FLAIR magnetic resonance.
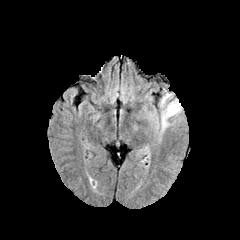
T1-weighted MR image.
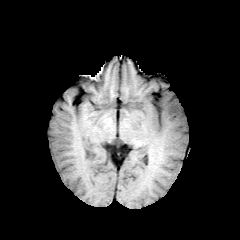
Post-contrast T1-weighted magnetic resonance.
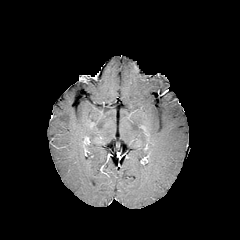
T2-weighted MR image.
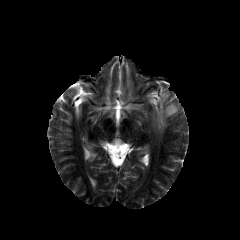
240x240 px.
Findings:
- edema: {"x1": 142, "y1": 92, "x2": 183, "y2": 138}